Image width 351 mm. Slice 539/588. 512x512. Computed tomography.
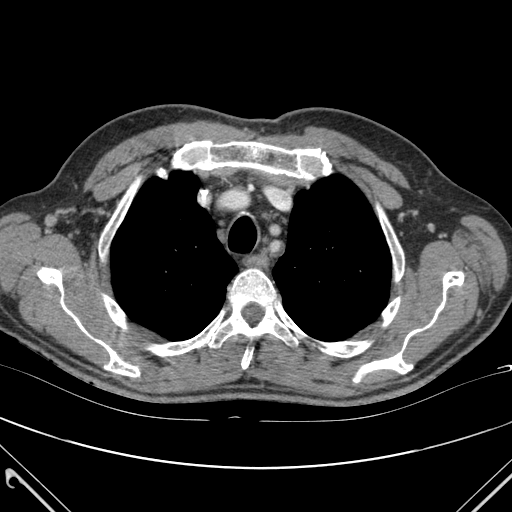
lung:
  - 111 171 237 340
  - 272 174 391 341
bone:
  - 353 272 463 382
  - 241 349 252 368
  - 377 207 404 281
  - 103 295 126 328
  - 173 141 331 179
  - 148 269 306 355
  - 100 179 139 243
  - 158 168 166 176
  - 37 267 139 376
  - 382 297 399 325
  - 321 341 370 357